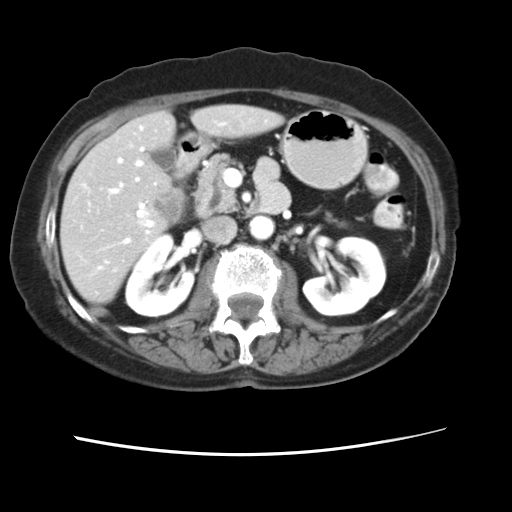

CT slice

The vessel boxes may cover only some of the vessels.
<segmentation>
  <hepatic_vessel>bbox(141, 148, 142, 150); bbox(105, 261, 107, 263); bbox(118, 158, 122, 163); bbox(108, 183, 122, 193); bbox(124, 239, 129, 243); bbox(136, 161, 142, 165); bbox(137, 203, 153, 233); bbox(216, 123, 225, 126); bbox(136, 179, 138, 180); bbox(140, 126, 142, 129); bbox(88, 203, 90, 211); bbox(98, 266, 101, 269); bbox(83, 185, 85, 188)</hepatic_vessel>
  <liver_tumor>bbox(151, 192, 181, 220)</liver_tumor>
</segmentation>